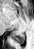 MRI slice. Hippocampus.
{"posterior_hippocampus": ["(13, 34, 24, 43)"]}